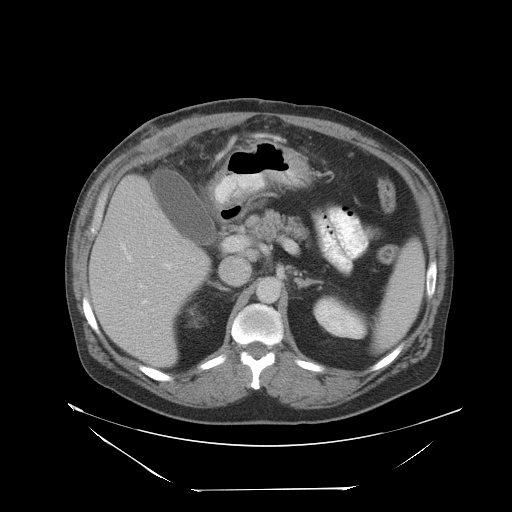
Computed tomography; Liver

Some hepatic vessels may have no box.
<segmentation>
  <hepatic_vessel>bbox(165, 264, 171, 268); bbox(138, 283, 145, 287); bbox(225, 238, 244, 249); bbox(143, 300, 145, 302); bbox(127, 255, 130, 260); bbox(121, 244, 126, 252)</hepatic_vessel>
</segmentation>